Liver | Computed tomography | Slice 66/122 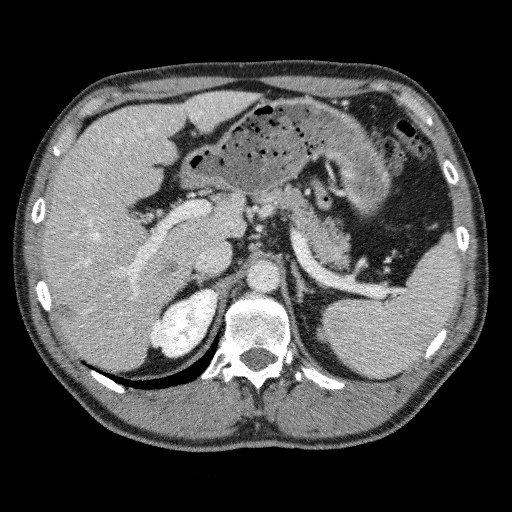
focal liver lesion: (56, 302, 74, 320), (153, 259, 180, 283) | liver: (39, 90, 261, 369) | kidney: (150, 290, 216, 356)